Computed tomography, 512x512 px

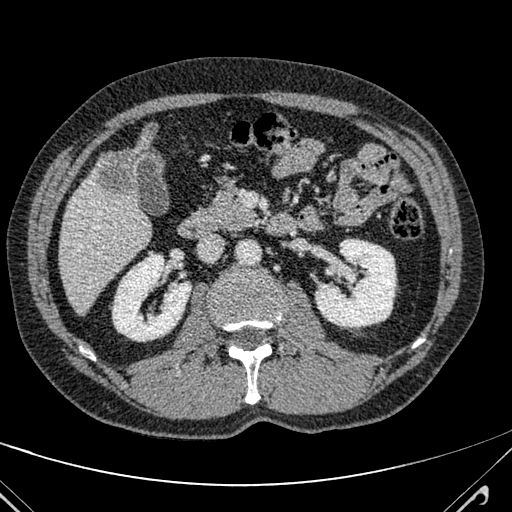
Liver at (left=60, top=153, right=149, bottom=314).
Liver lesion at (left=99, top=124, right=156, bottom=193).